Brain
FLAIR MR.
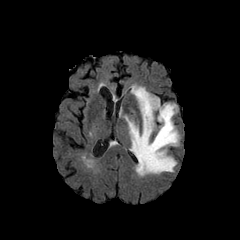
T1-weighted MRI.
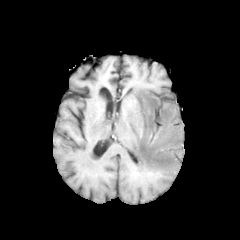
Post-contrast T1-weighted MRI.
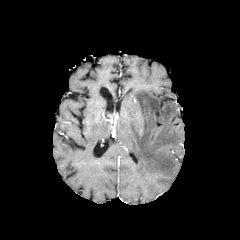
T2-weighted MRI.
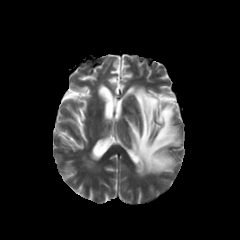
edema:
  - 124,85,181,175